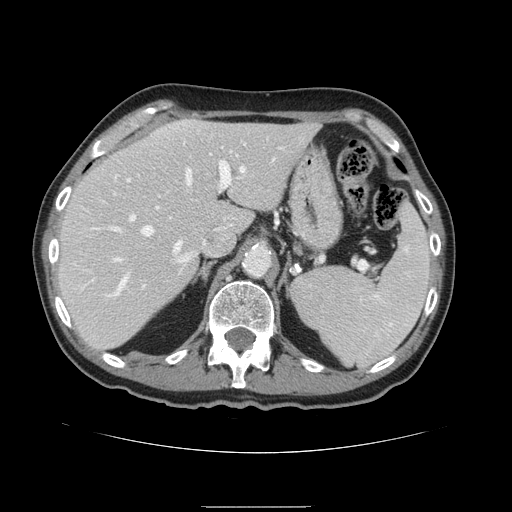
Abdomen | CT
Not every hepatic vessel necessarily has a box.
Findings:
* hepatic vessel: [x1=130, y1=215, x2=134, y2=220], [x1=203, y1=239, x2=218, y2=254], [x1=112, y1=227, x2=120, y2=230], [x1=178, y1=255, x2=189, y2=261], [x1=220, y1=160, x2=231, y2=187], [x1=192, y1=251, x2=196, y2=255], [x1=108, y1=275, x2=127, y2=295], [x1=212, y1=213, x2=215, y2=214], [x1=240, y1=166, x2=244, y2=171], [x1=214, y1=212, x2=245, y2=246], [x1=174, y1=240, x2=181, y2=252], [x1=142, y1=226, x2=153, y2=235], [x1=115, y1=257, x2=121, y2=260], [x1=157, y1=206, x2=158, y2=207], [x1=186, y1=169, x2=191, y2=184]